Head | Slice index 45 | Field of view 240 mm wide, 1.00 mm slice spacing
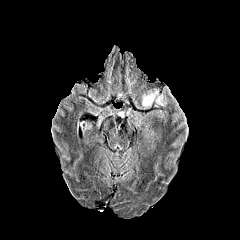
FLAIR MRI.
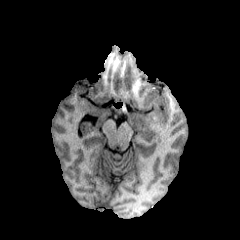
T1-weighted MR image.
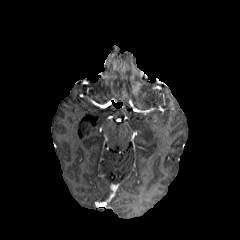
Same slice, post-contrast T1-weighted MR.
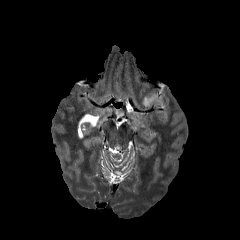
T2-weighted magnetic resonance.
edema:
  - bbox(142, 91, 163, 108)